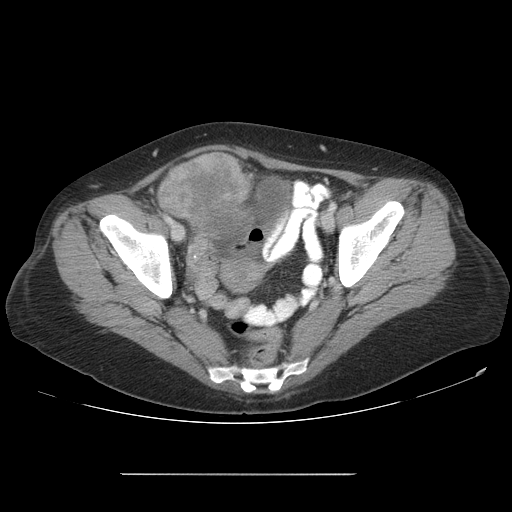 Image size 512x512 | CT scan slice
Annotated regions:
* colon tumor: <box>158,153,251,237</box>